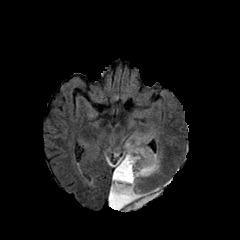
FLAIR MR.
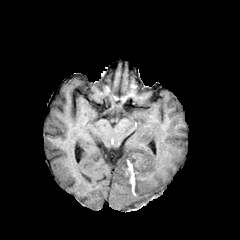
T1-weighted MR.
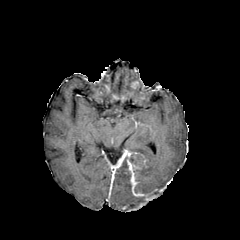
Post-contrast T1-weighted MR image.
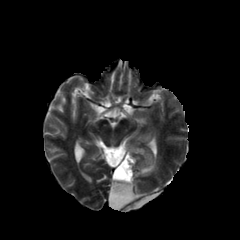
T2-weighted MR.
2 edema regions appear at [109,179,143,210], [123,142,159,199]. The enhancing tumor is bounded by [112,150,144,196]. 4 non-enhancing tumor core regions are located at [132,164,141,184], [114,158,132,186], [123,204,139,211], [104,147,127,165].